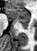
MRI
{"posterior_hippocampus": ["(x1=21, y1=23, x2=27, y2=28)"], "anterior_hippocampus": ["(x1=5, y1=8, x2=29, y2=22)"]}